Abdomen, Computed tomography 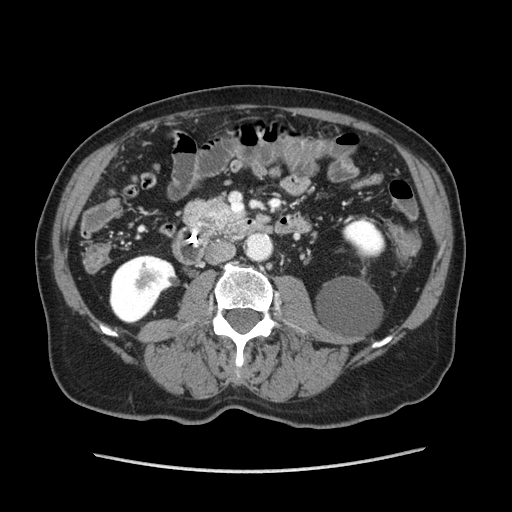

Annotated regions:
- pancreatic tumor: x1=215 y1=212 x2=241 y2=235
- pancreas: x1=184 y1=200 x2=243 y2=231